Slice 22 of 39, Medial temporal lobe, MR
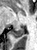 Annotated regions:
• posterior hippocampus: (11,28,24,38)